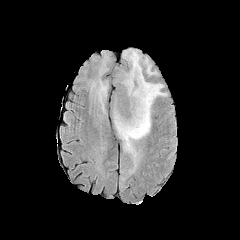
FLAIR MR image.
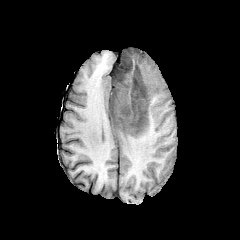
Same slice, T1-weighted MR image.
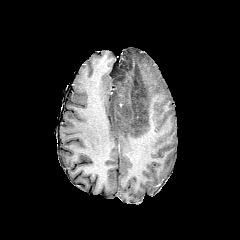
Post-contrast T1-weighted MRI of the same slice.
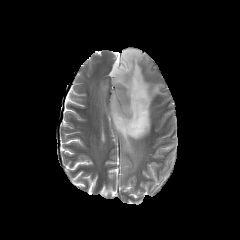
T2-weighted magnetic resonance.
240x240 px | Brain
Non-enhancing tumor core: bounding box bbox(116, 57, 133, 82); bbox(112, 68, 147, 127).
Edema: bounding box bbox(143, 57, 155, 75); bbox(112, 49, 166, 173); bbox(117, 84, 130, 119).